Slice 127/155
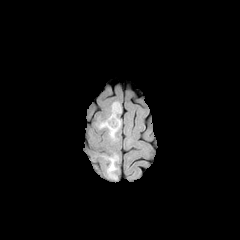
FLAIR MR.
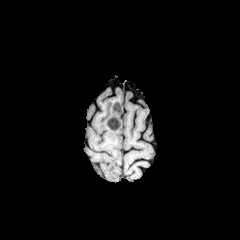
T1-weighted MR image.
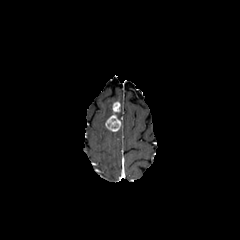
Post-contrast T1-weighted MR image.
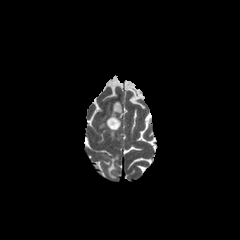
T2-weighted MR image.
enhancing_tumor:
  - box=[105, 101, 121, 131]
edema:
  - box=[105, 155, 117, 171]